FLAIR magnetic resonance.
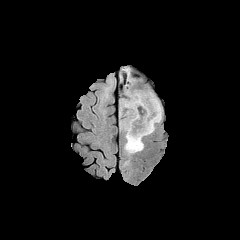
T1-weighted MR.
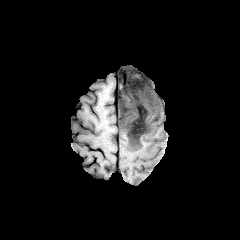
Post-contrast T1-weighted magnetic resonance.
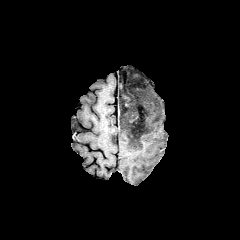
T2-weighted MR.
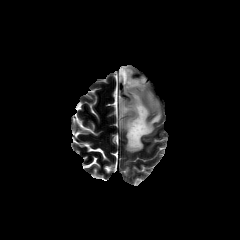
Image size 240x240; Head
2 non-enhancing tumor core regions are bounded by box=[127, 81, 142, 92]; box=[120, 97, 155, 152]. The edema appears at box=[119, 67, 163, 150].